Brain
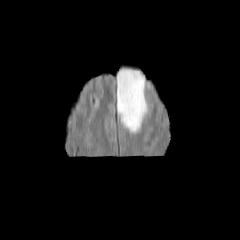
FLAIR magnetic resonance.
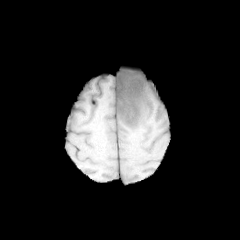
T1-weighted MRI of the same slice.
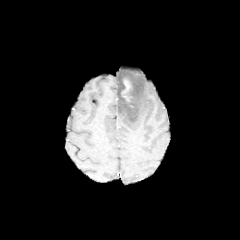
Post-contrast T1-weighted MR image.
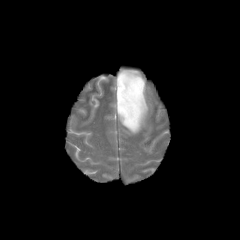
T2-weighted MRI.
The edema is bounded by <box>117,70,147,131</box>. 2 non-enhancing tumor core regions appear at <box>122,77,134,86</box>, <box>123,97,133,111</box>. The enhancing tumor is located at <box>121,80,132,101</box>.